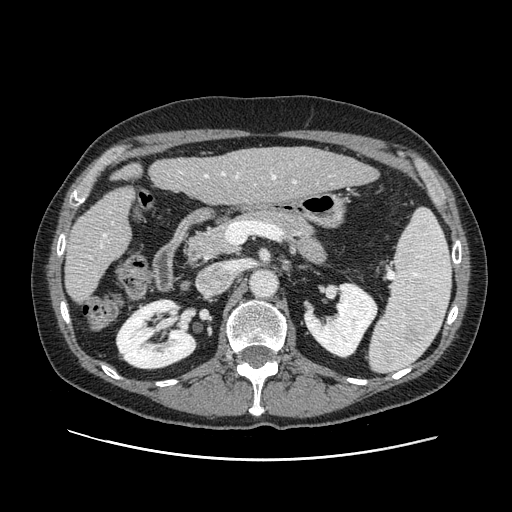

CT slice. <segmentation>
  <pancreas>187,209,312,262</pancreas>
</segmentation>